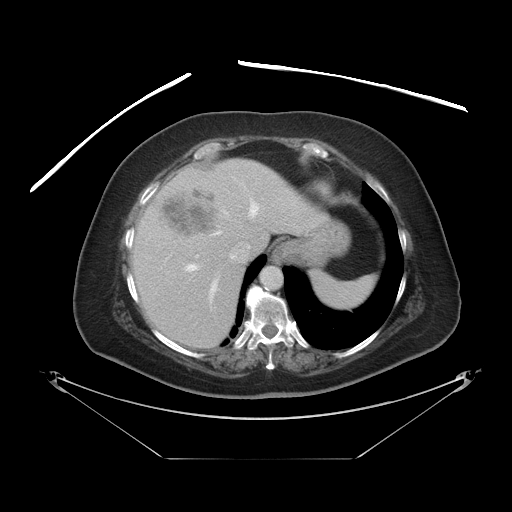 Abdomen | Image size 512x512 | CT scan slice

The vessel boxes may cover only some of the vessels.
9 hepatic vessel regions are bounded by rect(209, 278, 217, 299); rect(183, 263, 198, 271); rect(196, 255, 197, 256); rect(230, 241, 250, 257); rect(222, 210, 227, 213); rect(230, 225, 242, 235); rect(242, 233, 245, 236); rect(249, 200, 258, 217); rect(218, 231, 219, 233). The liver tumor is bounded by rect(157, 183, 222, 242).